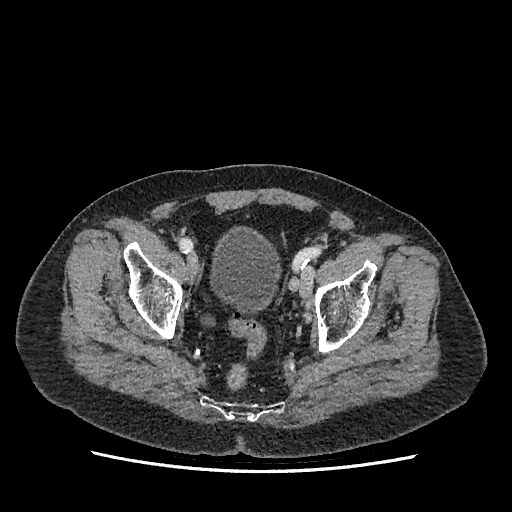

Lower abdomen | CT slice
urinary bladder: (210,231,277,312)